Slice 122/155; 240x240
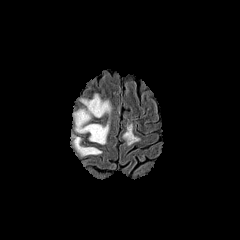
FLAIR MR.
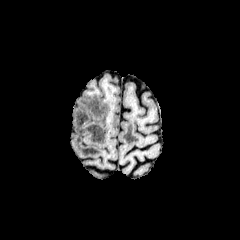
T1-weighted magnetic resonance of the same slice.
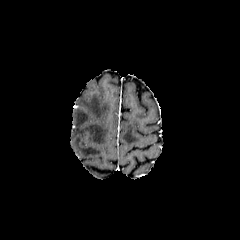
Same slice, post-contrast T1-weighted MRI.
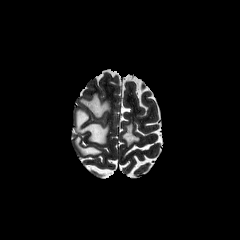
Same slice, T2-weighted magnetic resonance.
2 edema regions are located at <box>70,134,101,157</box>, <box>73,94,112,144</box>.